240x240 px
FLAIR magnetic resonance.
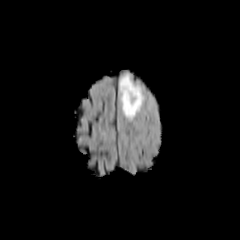
T1-weighted MR image.
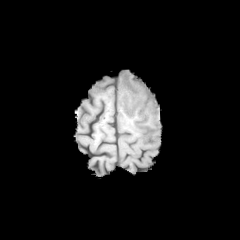
Post-contrast T1-weighted magnetic resonance.
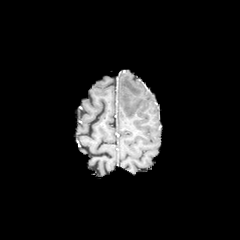
T2-weighted magnetic resonance.
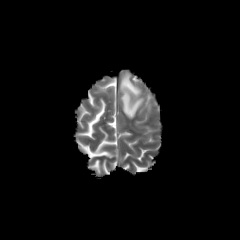
Edema: bounding box region(120, 74, 143, 117).